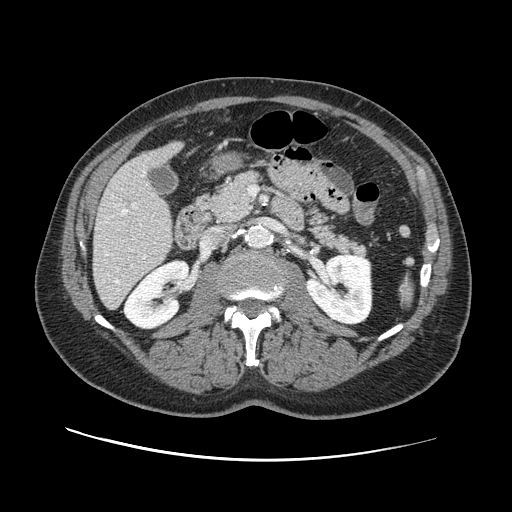 CT slice
Findings:
• pancreas: x1=306 y1=201 x2=368 y2=258, x1=197 y1=168 x2=264 y2=223